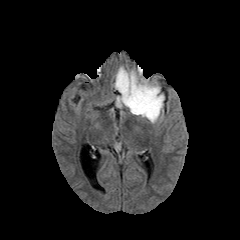
FLAIR MR image.
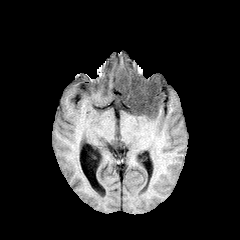
T1-weighted MR image.
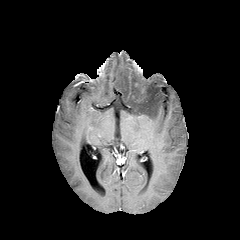
Post-contrast T1-weighted magnetic resonance.
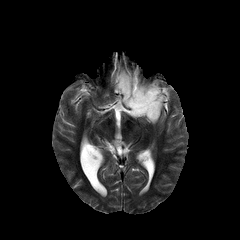
T2-weighted MR image.
Image size 240x240
{"non-enhancing_tumor_core": [{"x1": 120, "y1": 77, "x2": 157, "y2": 114}], "edema": [{"x1": 114, "y1": 66, "x2": 165, "y2": 123}]}